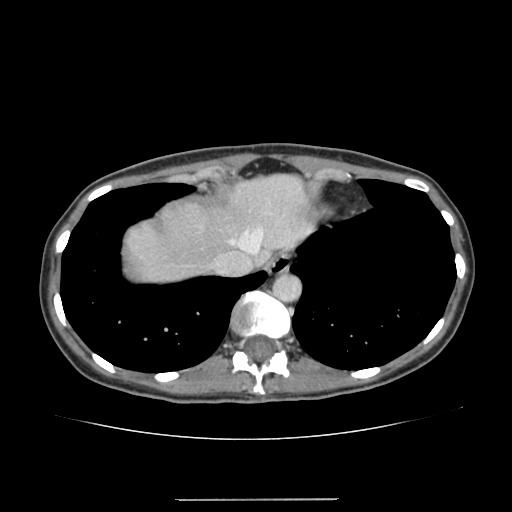

Computed tomography
The liver appears at 127, 173, 312, 283.